FLAIR MR image.
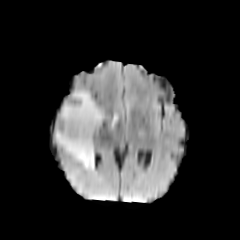
T1-weighted MR.
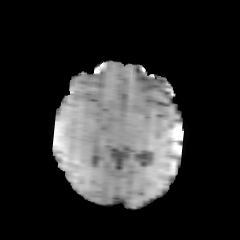
Post-contrast T1-weighted magnetic resonance.
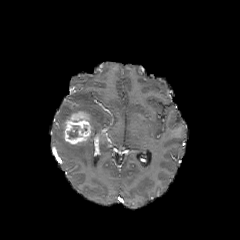
T2-weighted MR.
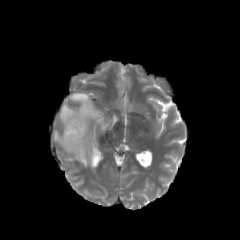
Brain
non-enhancing tumor core: bbox=[67, 128, 79, 139] | edema: bbox=[54, 92, 116, 168] | enhancing tumor: bbox=[63, 110, 93, 144]